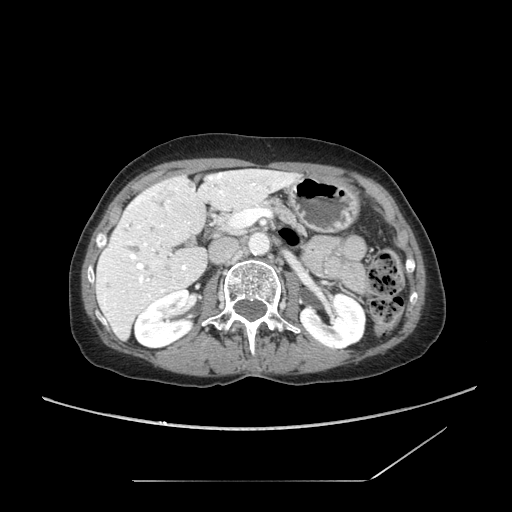 CT slice.
<segmentation>
  <pancreas>l=215, t=214, r=240, b=233; l=255, t=198, r=304, b=237</pancreas>
</segmentation>